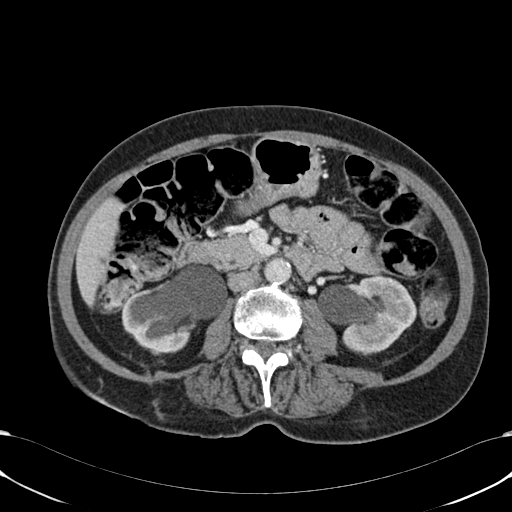 CT image

kidney:
  - box=[119, 289, 227, 353]
  - box=[343, 276, 415, 353]
liver:
  - box=[76, 201, 120, 305]